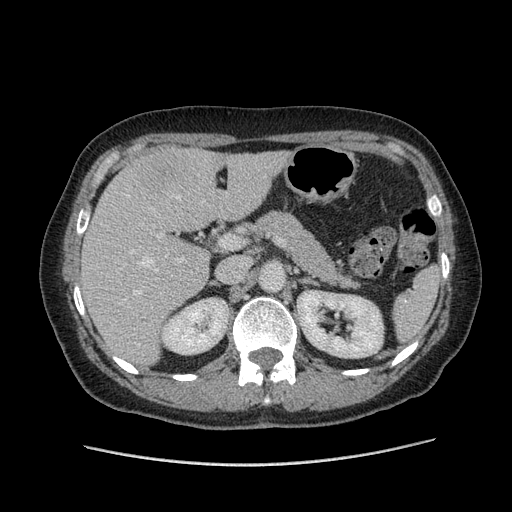 CT image | Abdomen
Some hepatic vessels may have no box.
Liver tumor = bbox=[152, 156, 187, 176].
Hepatic vessel = bbox=[158, 234, 163, 237]; bbox=[175, 259, 181, 262].